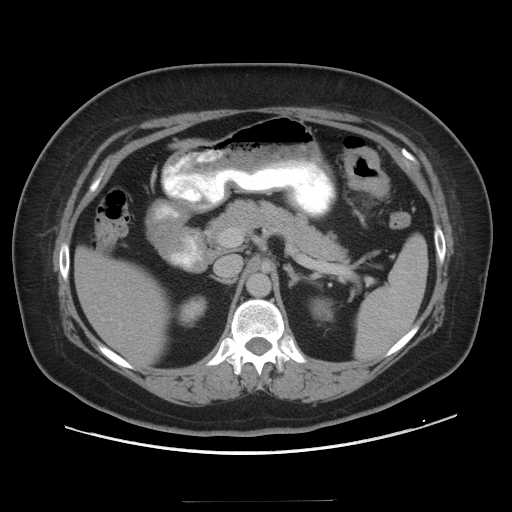
CT slice

Annotated regions:
- colon tumor: {"x1": 343, "y1": 146, "x2": 390, "y2": 197}